Slice 86 of 424; Image size 512x512; CT; Lower abdomen

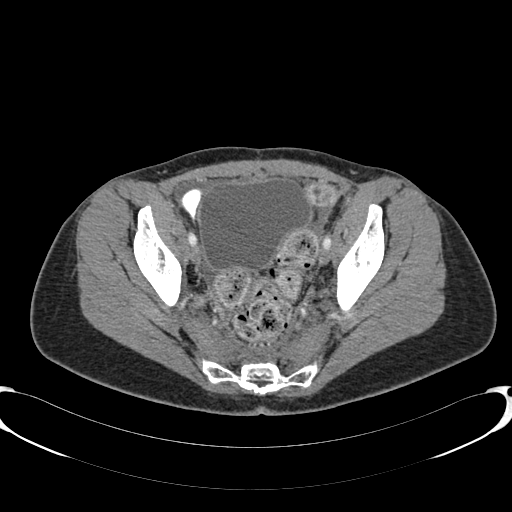 {
  "urinary_bladder": [
    "(left=201, top=180, right=309, bottom=268)"
  ]
}